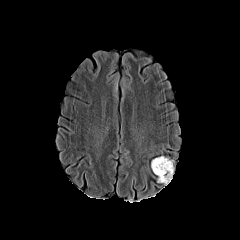
FLAIR MR image.
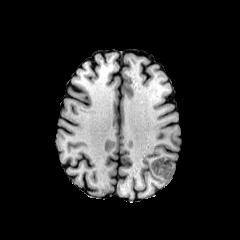
T1-weighted magnetic resonance.
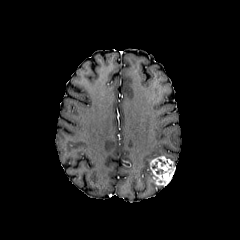
Post-contrast T1-weighted magnetic resonance of the same slice.
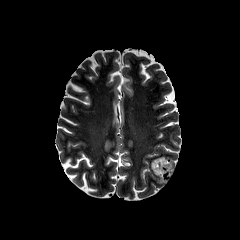
T2-weighted MR.
Edema: region(148, 147, 162, 157).
Enhancing tumor: region(150, 156, 175, 186).
Non-enhancing tumor core: region(152, 165, 163, 174).